MRI slice, Heart 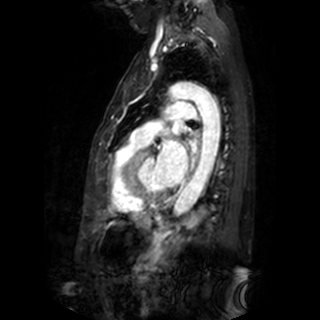 Segmented structures:
* left atrium: <box>157,140,187,185</box>, <box>173,121,183,134</box>, <box>191,143,196,152</box>